Computed tomography; Image width 437 mm; Slice 573/896

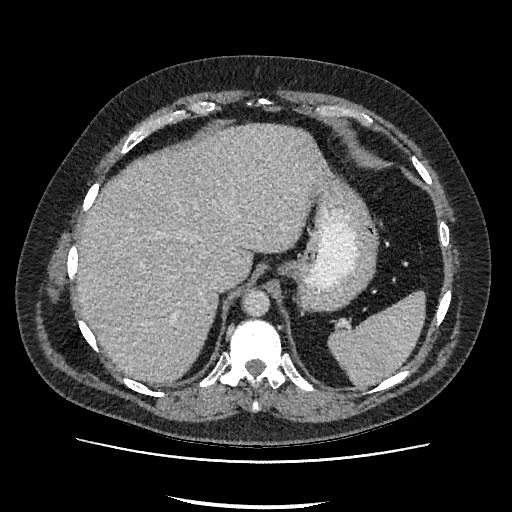

The liver is located at x1=78 y1=124 x2=322 y2=382.